FLAIR MR image.
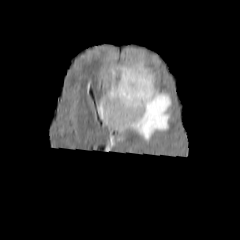
T1-weighted magnetic resonance.
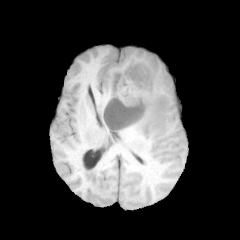
Post-contrast T1-weighted magnetic resonance.
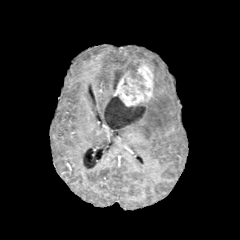
T2-weighted MR.
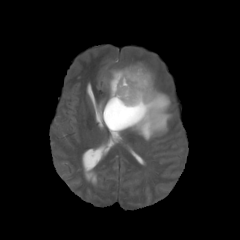
Image size 240x240.
The enhancing tumor is at [114,64,154,106]. 3 non-enhancing tumor core regions are located at [103,94,146,129], [112,67,142,89], [131,82,146,90]. 2 edema regions appear at [108,62,141,98], [124,86,171,139].